CT slice. Liver. Field of view 330x330 mm. Slice 78/141. 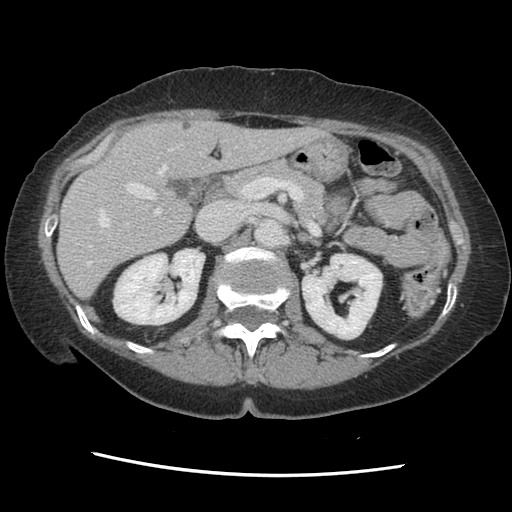
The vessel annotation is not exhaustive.
Liver tumor — x1=182, y1=121, x2=191, y2=130.
Hepatic vessel — x1=155, y1=208, x2=160, y2=213; x1=179, y1=144, x2=182, y2=145; x1=99, y1=209, x2=109, y2=226; x1=88, y1=261, x2=90, y2=264; x1=126, y1=183, x2=154, y2=198; x1=227, y1=153, x2=229, y2=155; x1=168, y1=147, x2=173, y2=150; x1=158, y1=166, x2=166, y2=174.